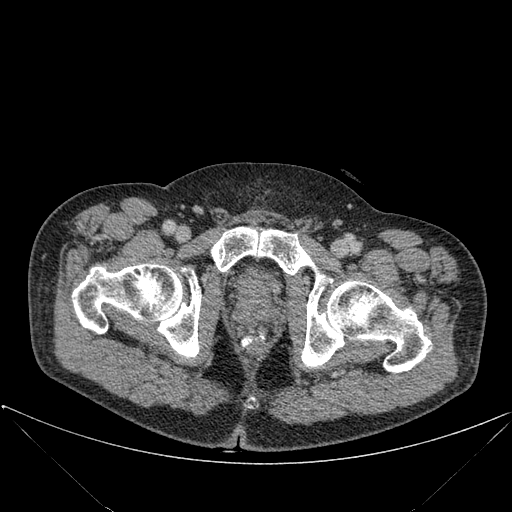
CT

2 bone regions are bounded by <bbox>72, 264, 200, 357</bbox>, <bbox>211, 227, 431, 372</bbox>.